FLAIR magnetic resonance.
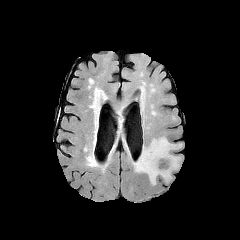
T1-weighted MRI.
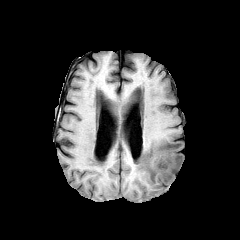
Post-contrast T1-weighted MRI.
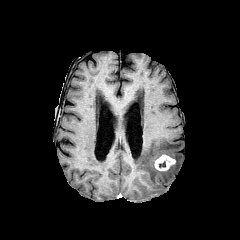
T2-weighted MR image.
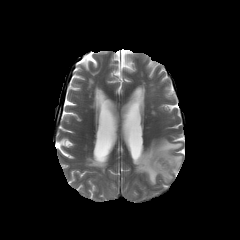
Findings:
• enhancing tumor: (154,153,176,171)
• edema: (133,137,182,184)